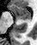
MR image, 37x45 px

Anterior hippocampus = (12, 5, 30, 19).